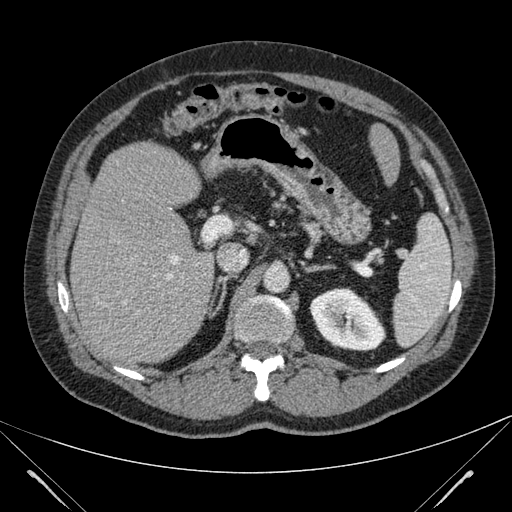 CT scan slice | Liver
liver: x1=370, y1=123, x2=399, y2=185; x1=63, y1=142, x2=211, y2=372 | kidney: x1=311, y1=289, x2=384, y2=349